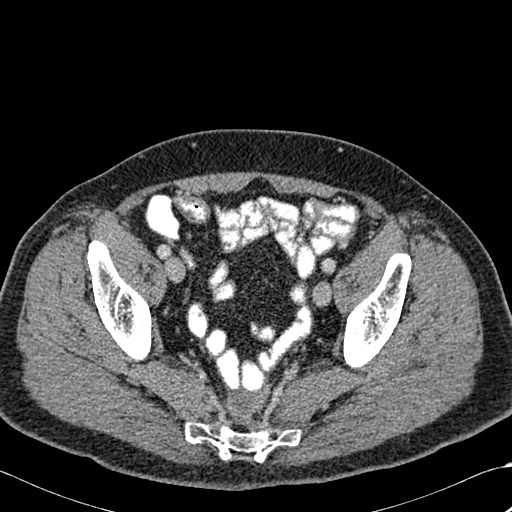

512x512 px, CT
3 bone regions are located at (left=185, top=422, right=300, bottom=462), (left=87, top=241, right=151, bottom=359), (left=344, top=253, right=411, bottom=367).